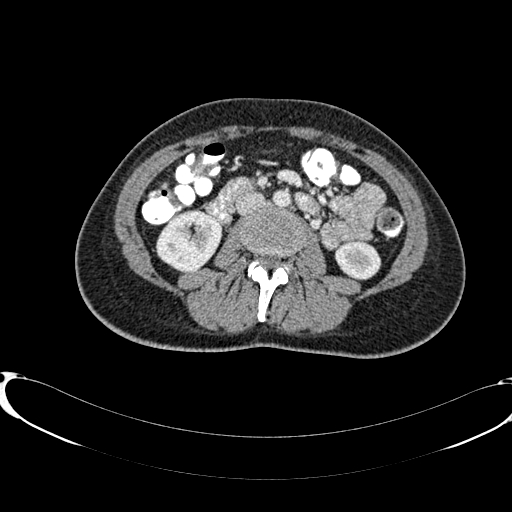
Abdomen | Computed tomography
2 kidney regions appear at rect(336, 243, 379, 278); rect(157, 212, 220, 270).